240x240 px, Slice index 110, Head
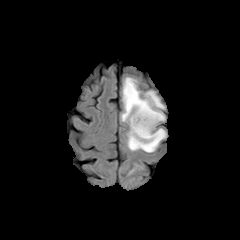
FLAIR MR.
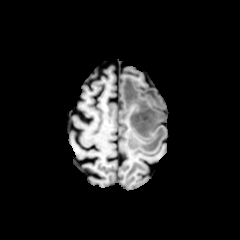
T1-weighted magnetic resonance.
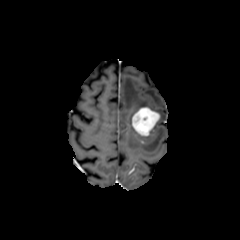
Post-contrast T1-weighted MRI.
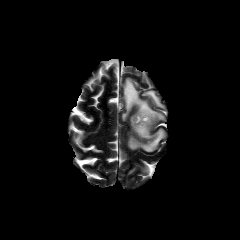
T2-weighted MR image of the same slice.
edema: [155, 109, 165, 122], [121, 77, 166, 152] | enhancing tumor: [131, 107, 160, 137]